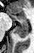 MR image
<segmentation>
  <anterior_hippocampus>x1=9, y1=14, x2=26, y2=23</anterior_hippocampus>
  <posterior_hippocampus>x1=15, y1=24, x2=28, y2=37</posterior_hippocampus>
</segmentation>